240x240 px, Head
FLAIR MR.
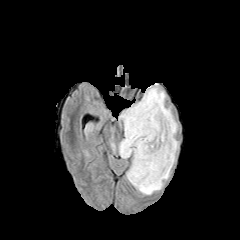
T1-weighted MRI.
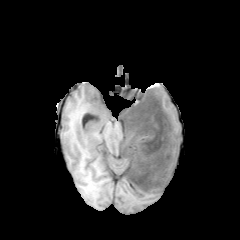
Post-contrast T1-weighted MR.
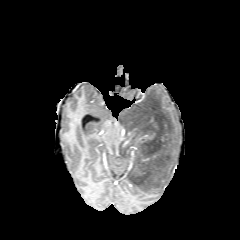
T2-weighted magnetic resonance.
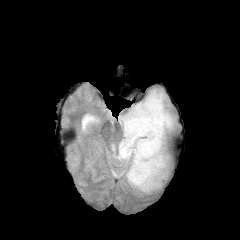
<segmentation>
  <non-enhancing_tumor_core>[x1=120, y1=94, x2=171, y2=193]</non-enhancing_tumor_core>
  <edema>[x1=118, y1=108, x2=129, y2=129], [x1=111, y1=144, x2=119, y2=154], [x1=130, y1=86, x2=178, y2=195], [x1=122, y1=156, x2=131, y2=174]</edema>
</segmentation>